Brain | Field of view 240 mm wide, 1.00 mm slice spacing
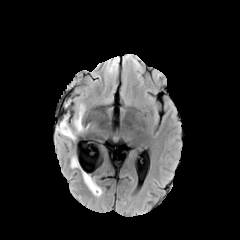
FLAIR magnetic resonance.
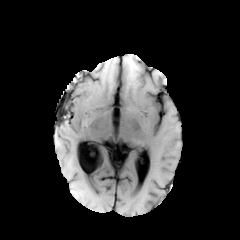
T1-weighted MR image.
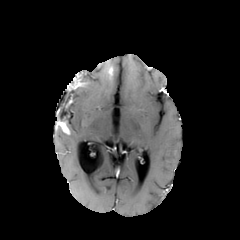
Same slice, post-contrast T1-weighted MR image.
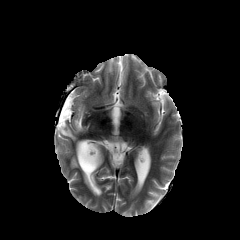
T2-weighted MR of the same slice.
The enhancing tumor is located at 57:119:69:133. 3 edema regions appear at 56:103:84:139, 70:157:79:168, 82:171:101:195.